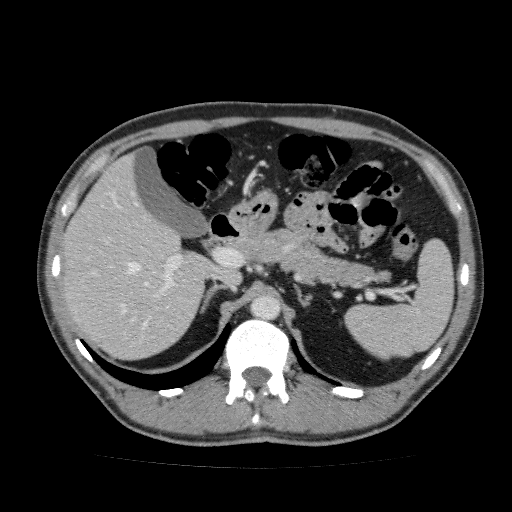

CT slice. Liver at 62,153,242,361.